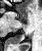
Medial temporal lobe. MRI. 42x51 px. * posterior hippocampus: <box>8,36,20,43</box>, <box>22,34,24,39</box>
* anterior hippocampus: <box>24,10,26,18</box>